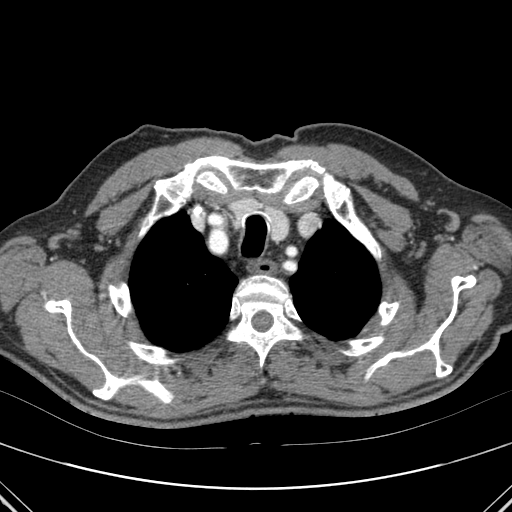 Thorax. CT scan slice.

10 bone regions appear at x1=379 y1=302 x2=398 y2=325, x1=196 y1=171 x2=227 y2=193, x1=45 y1=299 x2=172 y2=403, x1=227 y1=275 x2=302 y2=366, x1=342 y1=336 x2=383 y2=355, x1=128 y1=342 x2=173 y2=364, x1=367 y1=275 x2=476 y2=377, x1=140 y1=156 x2=380 y2=257, x1=284 y1=176 x2=318 y2=203, x1=108 y1=283 x2=131 y2=316. 2 lung regions are bounded by x1=289 y1=219 x2=380 y2=340, x1=129 y1=211 x2=237 y2=351.